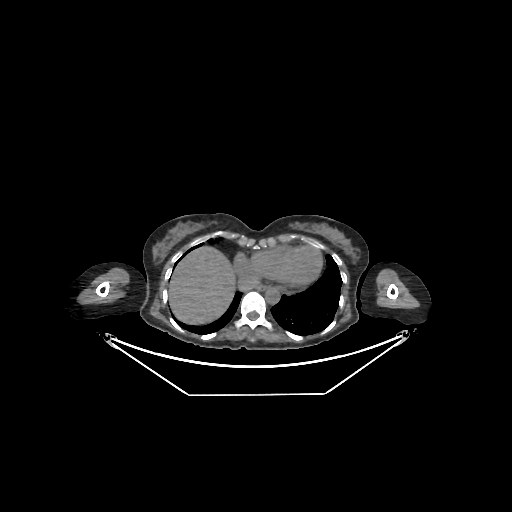 Liver, CT image, Image size 512x512
- liver: x1=169 y1=247 x2=234 y2=324